CT slice. 512x512. Abdomen. Image width 404 mm.
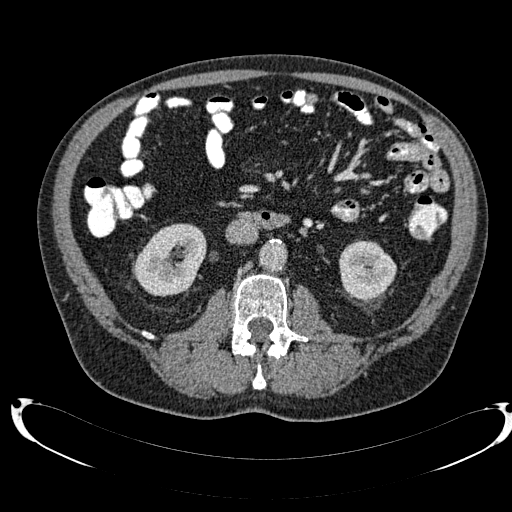
Segmented structures:
• kidney: <box>339,241,396,301</box>, <box>133,224,206,296</box>